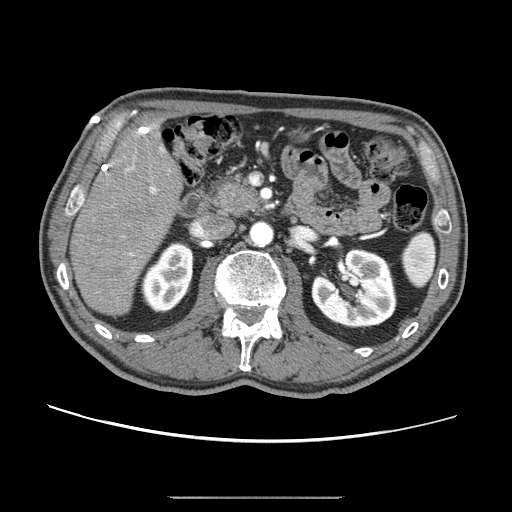 CT

The pancreas is at (214, 173, 261, 215). The pancreatic tumor is at (225, 185, 258, 211).